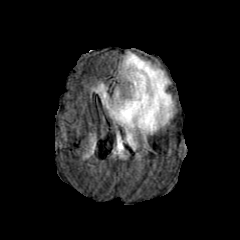
FLAIR MR image.
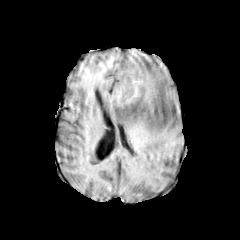
T1-weighted MR image.
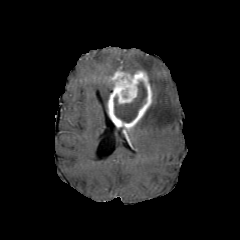
Post-contrast T1-weighted magnetic resonance.
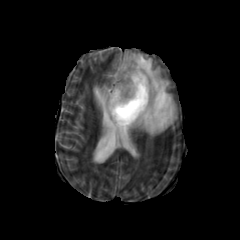
T2-weighted MR image.
Brain
<segmentation>
  <enhancing_tumor><bbox>108, 65, 152, 129</bbox></enhancing_tumor>
  <edema><bbox>93, 84, 108, 108</bbox>, <bbox>116, 133, 123, 149</bbox>, <bbox>121, 51, 173, 134</bbox></edema>
  <non-enhancing_tumor_core><bbox>114, 82, 147, 123</bbox></non-enhancing_tumor_core>
</segmentation>